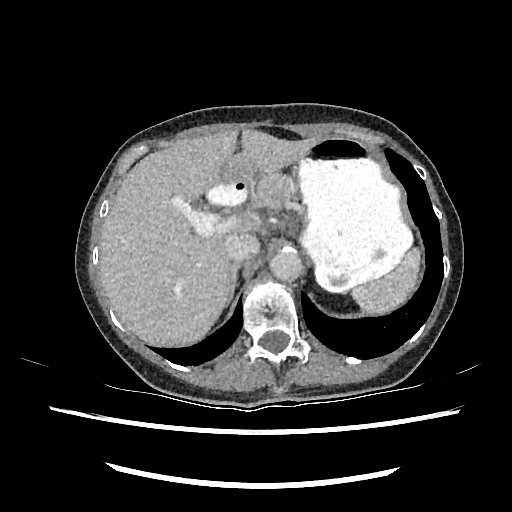

Abdomen, CT scan slice
Segmented structures:
• liver: 101, 129, 315, 344; 235, 213, 261, 231